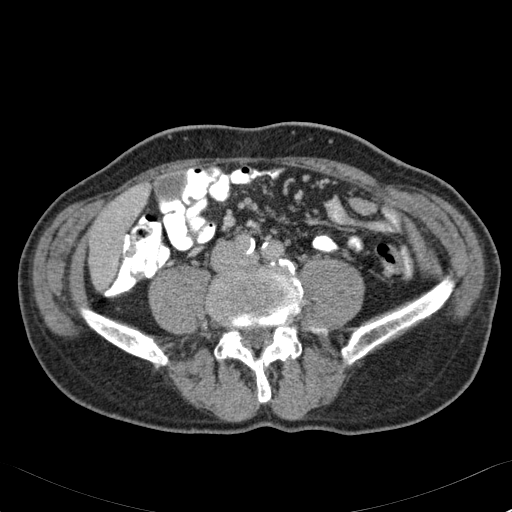 Image size 512x512; Computed tomography; Abdomen

<segmentation>
  <liver>box(88, 183, 147, 288)</liver>
</segmentation>